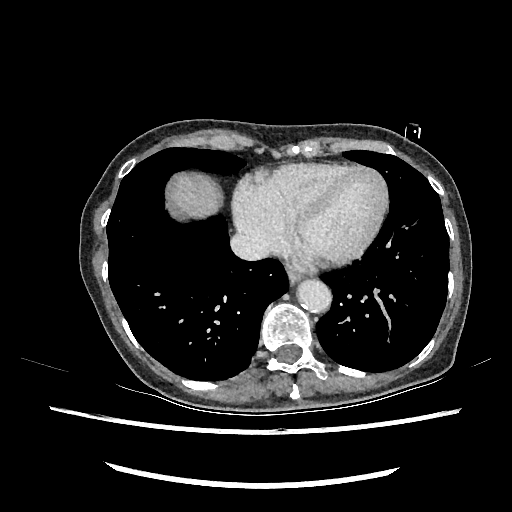
CT scan slice. Abdomen. The liver is bounded by left=172, top=176, right=218, bottom=216.